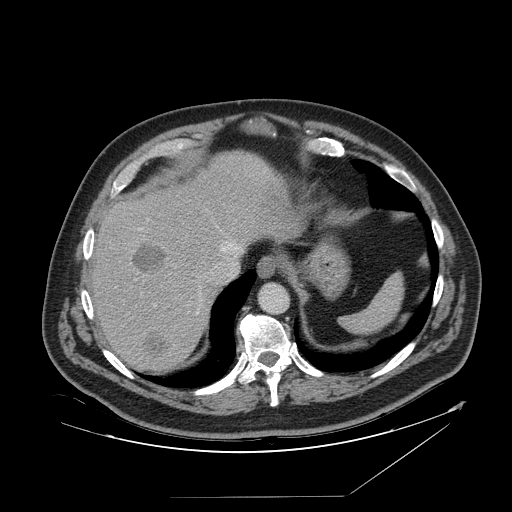
CT; Abdomen

Segmented structures:
* spleen: (340, 273, 404, 333)